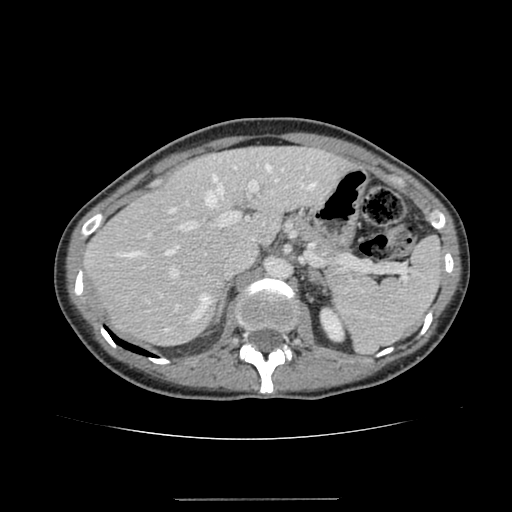

CT scan slice; Liver
The kidney lies within region(321, 310, 342, 340). The liver lies within region(86, 145, 354, 345).